Field of view 240x240 mm
FLAIR MR image.
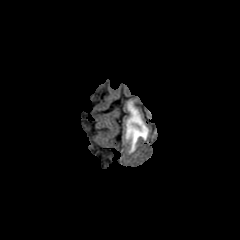
T1-weighted MR.
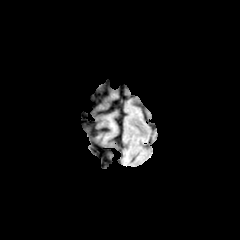
Post-contrast T1-weighted MR image.
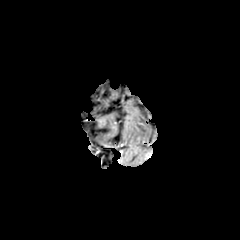
T2-weighted MR image.
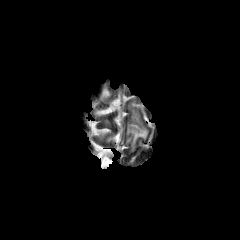
The edema appears at left=125, top=101, right=150, bottom=152.